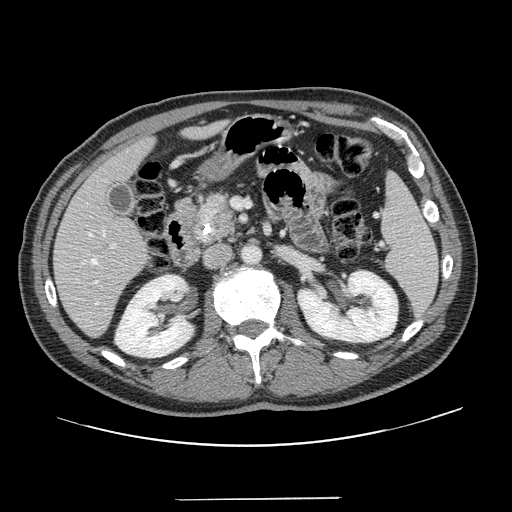

CT slice

Pancreatic tumor — region(197, 196, 233, 244).
Pancreas — region(174, 187, 239, 248).